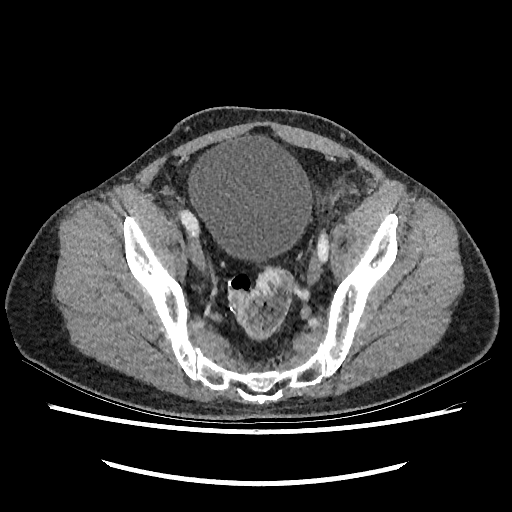 512x512, Pelvis, CT image
Urinary bladder — (x1=188, y1=131, x2=313, y2=262).